Slice index 28 | Image size 35x51 | Magnetic resonance
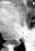

Posterior hippocampus: (13,42,20,45).